240x240 px; Slice index 94; Brain; Field of view 240x240 mm
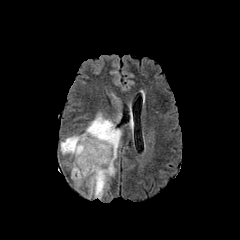
FLAIR magnetic resonance.
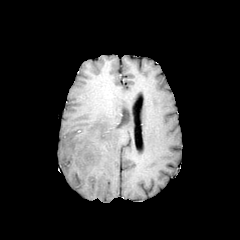
T1-weighted MR.
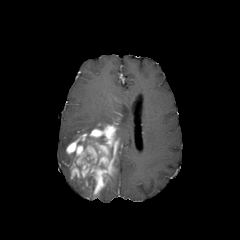
Post-contrast T1-weighted magnetic resonance.
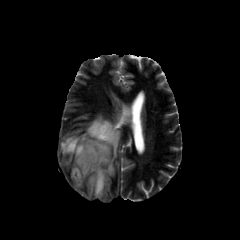
T2-weighted MRI.
Edema = box=[116, 128, 122, 143]; box=[73, 176, 87, 187]; box=[60, 135, 79, 157]; box=[85, 112, 112, 132]; box=[94, 183, 108, 199]; box=[129, 117, 133, 136]; box=[88, 176, 93, 198].
Enhancing tumor = box=[66, 122, 119, 195].
Non-enhancing tumor core = box=[77, 132, 105, 148].